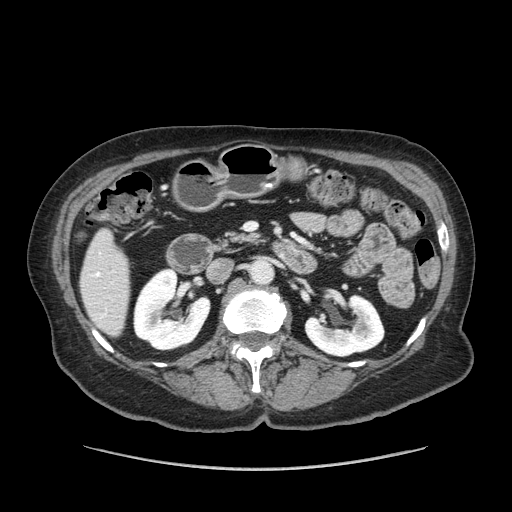

Image size 512x512, CT scan slice

The pancreas is located at 217:233:257:249.